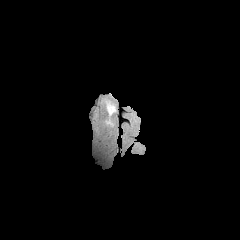
FLAIR MR image.
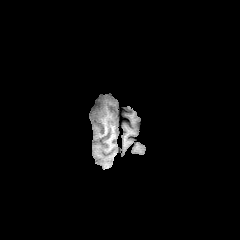
T1-weighted MR image.
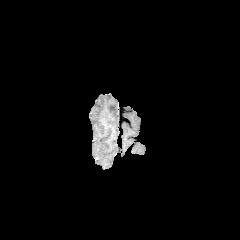
Post-contrast T1-weighted MR image of the same slice.
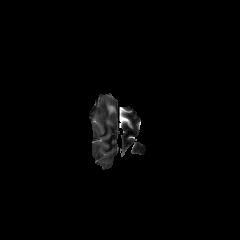
T2-weighted magnetic resonance.
Brain.
Edema at <bbox>106, 100, 116, 113</bbox>.